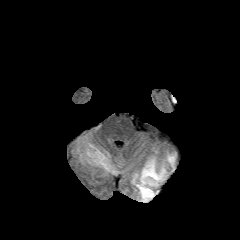
FLAIR MR image.
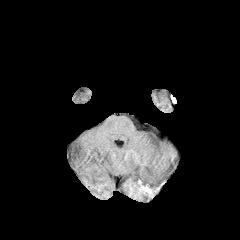
T1-weighted MR image of the same slice.
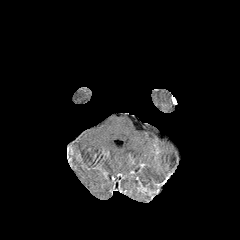
Post-contrast T1-weighted magnetic resonance.
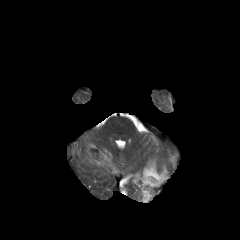
T2-weighted magnetic resonance.
edema: x1=133 y1=154 x2=169 y2=202, x1=166 y1=154 x2=176 y2=164